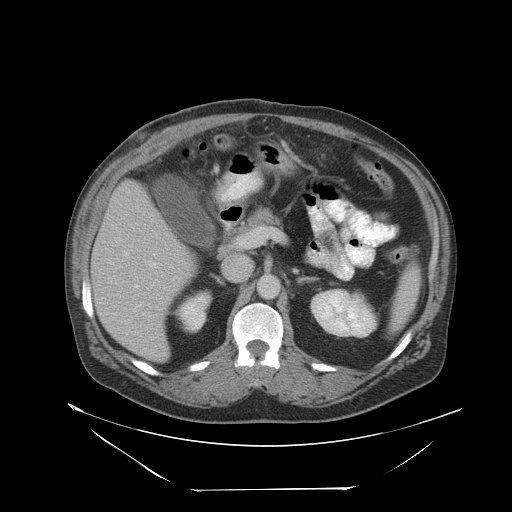 Liver | CT image

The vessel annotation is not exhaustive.
4 hepatic vessel regions appear at [x1=135, y1=285, x2=137, y2=287], [x1=149, y1=263, x2=156, y2=267], [x1=125, y1=252, x2=127, y2=254], [x1=137, y1=304, x2=139, y2=306].